Image size 512x512; CT image
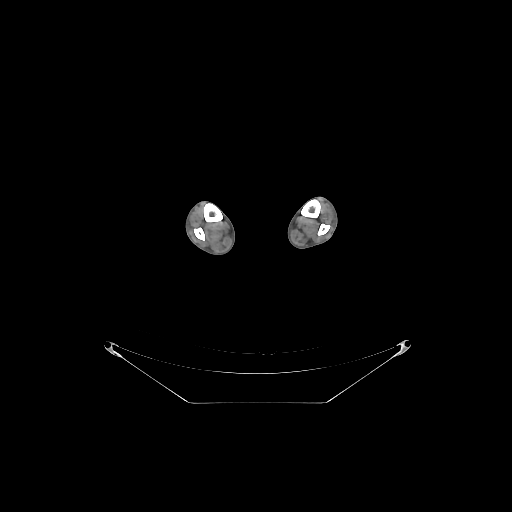

- bone: l=301, t=199, r=320, b=217; l=194, t=227, r=204, b=240; l=203, t=203, r=222, b=222; l=318, t=224, r=329, b=235